Liver. CT.

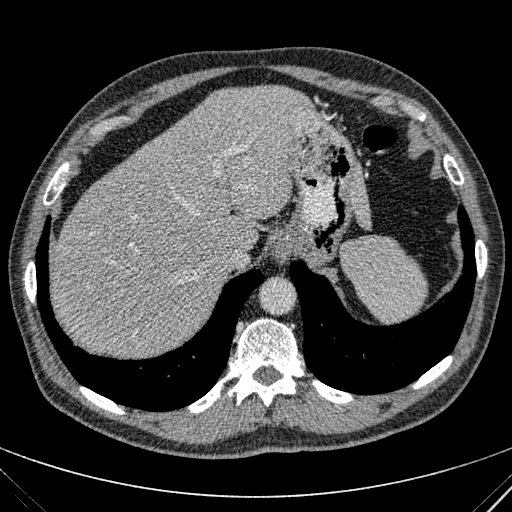 <segmentation>
  <liver>x1=49, y1=86, x2=320, y2=356; x1=349, y1=164, x2=370, y2=229</liver>
</segmentation>